Slice 93 of 155 | Field of view 240 mm wide, 1.00 mm slice spacing | Head | 240x240 px
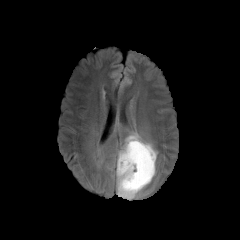
FLAIR MR image.
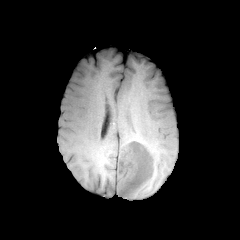
T1-weighted MRI.
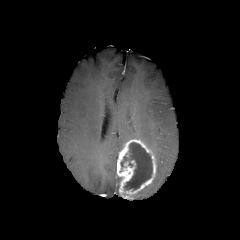
Same slice, post-contrast T1-weighted magnetic resonance.
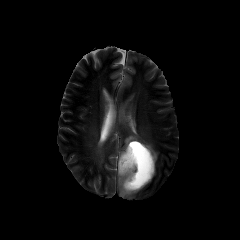
T2-weighted MRI.
The enhancing tumor is at [116, 139, 155, 198]. 2 edema regions appear at [112, 126, 158, 175], [114, 172, 119, 190]. The non-enhancing tumor core lies within [121, 142, 152, 189].